CT slice. Slice index 161.
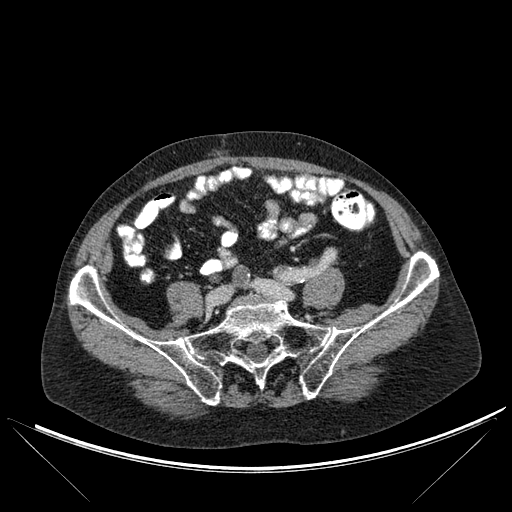

The bone is at region(69, 251, 438, 405).